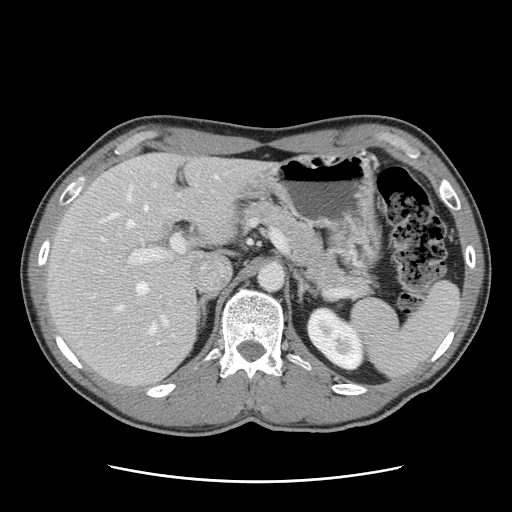

Liver | CT

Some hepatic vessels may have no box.
Segmented structures:
• hepatic vessel: bbox(106, 213, 117, 219); bbox(127, 220, 133, 226); bbox(136, 282, 147, 294); bbox(144, 206, 146, 209); bbox(153, 184, 155, 185); bbox(162, 317, 167, 324); bbox(215, 175, 217, 178); bbox(100, 237, 103, 240); bbox(127, 187, 131, 200); bbox(115, 306, 122, 309); bbox(149, 322, 155, 334)